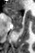

Medial temporal lobe | Magnetic resonance

Posterior hippocampus: bounding box box=[12, 21, 22, 32].
Anterior hippocampus: bounding box box=[5, 8, 22, 20].